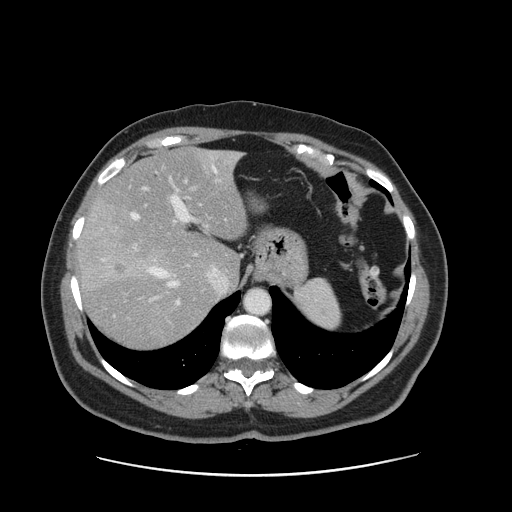 Abdomen. Computed tomography.
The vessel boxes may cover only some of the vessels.
Segmented structures:
• hepatic vessel: 195, 253, 197, 255; 174, 275, 175, 276; 170, 179, 172, 182; 169, 279, 177, 286; 134, 246, 136, 247; 171, 187, 194, 221; 216, 178, 218, 181; 213, 168, 216, 171; 150, 267, 168, 277; 177, 300, 180, 303
• liver tumor: 116, 264, 123, 273